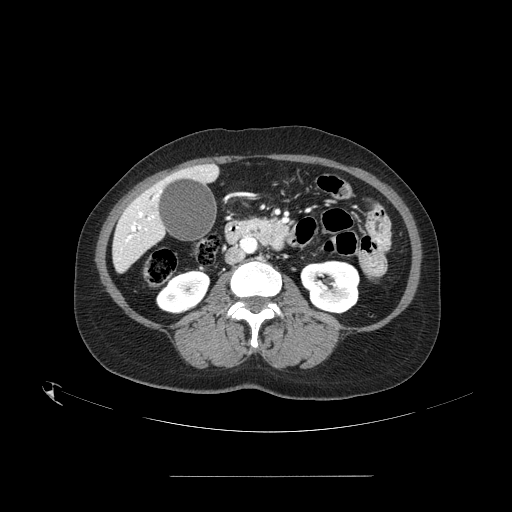

CT. 512x512. Abdomen.
The pancreas is at (248,217,278,243).